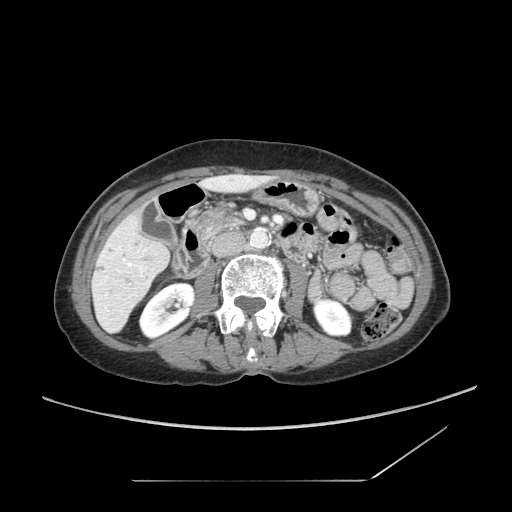
CT, Abdomen

Pancreatic tumor = <box>202,210,228,227</box>.
Pancreas = <box>196,210,243,241</box>.